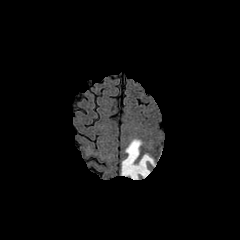
FLAIR MR image.
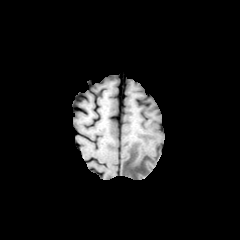
T1-weighted MRI.
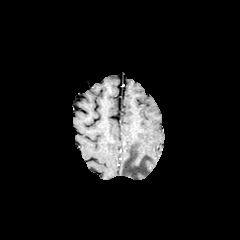
Post-contrast T1-weighted MRI of the same slice.
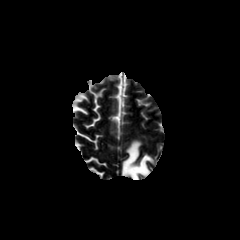
T2-weighted MR image of the same slice.
240x240 px
{
  "edema": [
    "[x1=122, y1=139, x2=155, y2=179]"
  ]
}